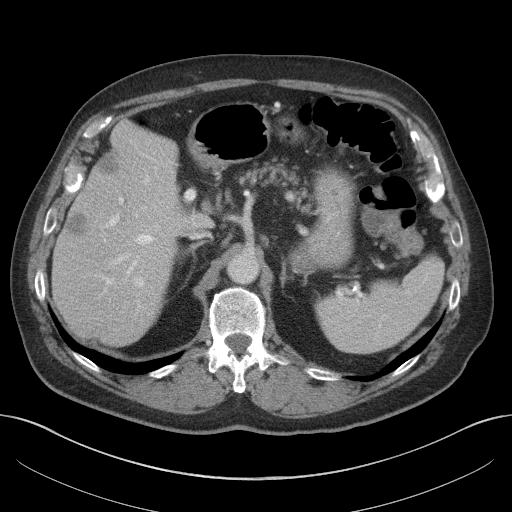

CT
<segmentation>
  <liver>[x1=51, y1=121, x2=180, y2=346]</liver>
  <hepatic_lesion>[x1=66, y1=214, x2=86, y2=235], [x1=98, y1=152, x2=122, y2=173]</hepatic_lesion>
</segmentation>